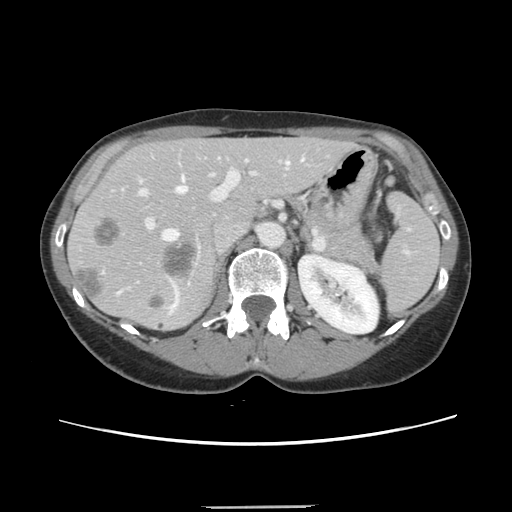

CT slice
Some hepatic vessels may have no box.
Liver tumor at x1=94 y1=218 x2=120 y2=247, x1=76 y1=268 x2=102 y2=295, x1=162 y1=242 x2=195 y2=276.
Hepatic vessel at x1=210 y1=173 x2=213 y2=175, x1=279 y1=160 x2=288 y2=168, x1=120 y1=188 x2=122 y2=189, x1=162 y1=229 x2=177 y2=240, x1=145 y1=218 x2=153 y2=228, x1=301 y1=158 x2=303 y2=160, x1=210 y1=168 x2=238 y2=200, x1=138 y1=190 x2=146 y2=194, x1=175 y1=176 x2=186 y2=192, x1=250 y1=172 x2=255 y2=174, x1=117 y1=291 x2=120 y2=293, x1=139 y1=178 x2=141 y2=181, x1=198 y1=246 x2=198 y2=249, x1=245 y1=159 x2=246 y2=161, x1=136 y1=281 x2=138 y2=282.